Abdomen. CT scan slice. 512x512 px.

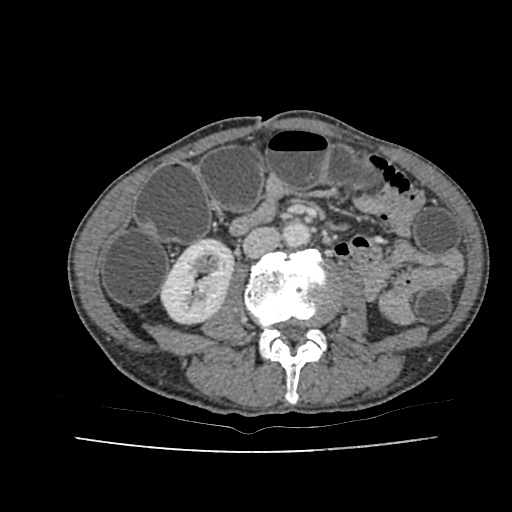 {"kidney": ["(x1=161, y1=240, x2=233, y2=322)"]}